FLAIR MR image.
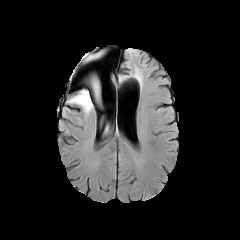
T1-weighted MR image.
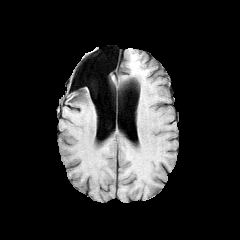
Post-contrast T1-weighted MRI.
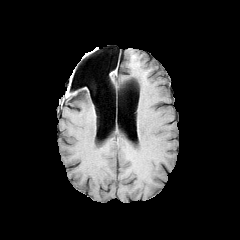
T2-weighted MRI.
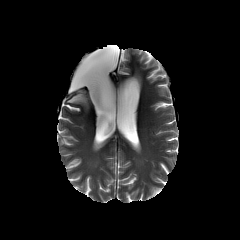
Image size 240x240 | Brain
Edema at region(68, 90, 93, 114).